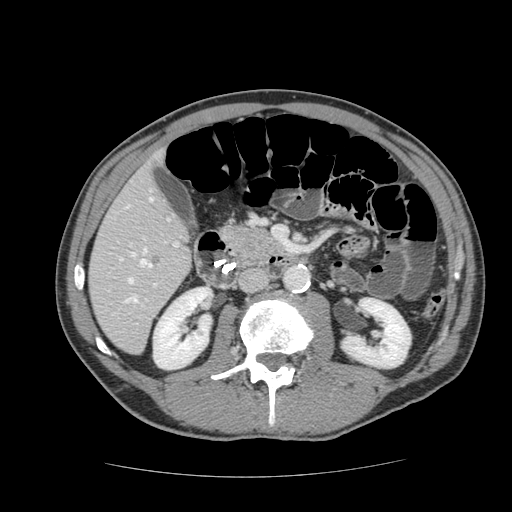
Abdomen; Computed tomography
The pancreas lies within <box>223,221,278,269</box>. The pancreatic tumor lies within <box>237,226,260,240</box>.